Head
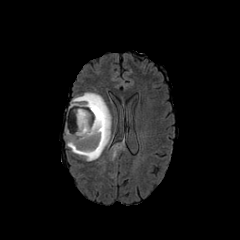
FLAIR MR.
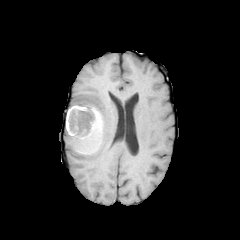
T1-weighted magnetic resonance.
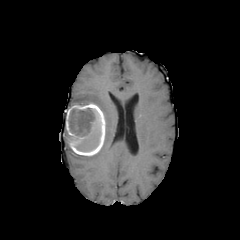
Post-contrast T1-weighted magnetic resonance.
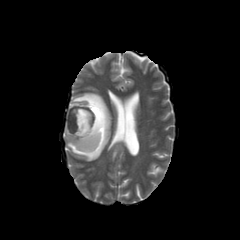
Same slice, T2-weighted magnetic resonance.
Findings:
• non-enhancing tumor core: bbox=[69, 108, 97, 137]; bbox=[77, 126, 101, 149]; bbox=[78, 102, 102, 111]
• enhancing tumor: bbox=[66, 103, 105, 156]
• edema: bbox=[70, 92, 111, 161]